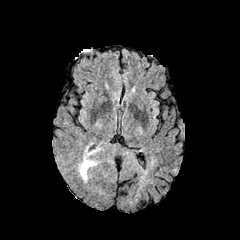
FLAIR MR image.
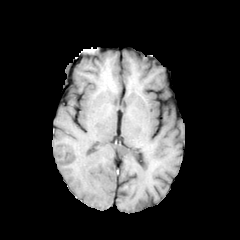
T1-weighted MR of the same slice.
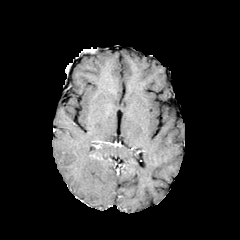
Post-contrast T1-weighted MRI.
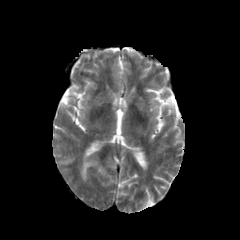
T2-weighted magnetic resonance.
240x240 px
Segmented structures:
• edema: 80 151 97 180